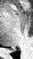

MR; Hippocampus
Posterior hippocampus — x1=9 y1=49 x2=12 y2=49.